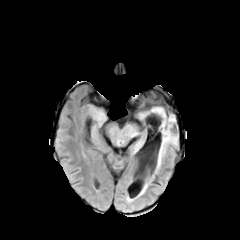
FLAIR MRI.
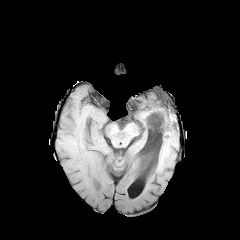
T1-weighted magnetic resonance of the same slice.
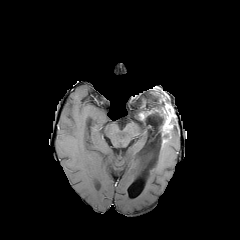
Post-contrast T1-weighted magnetic resonance.
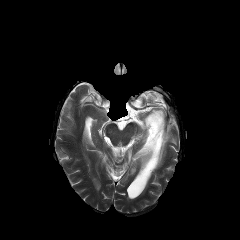
T2-weighted magnetic resonance.
Brain. Image size 240x240.
Non-enhancing tumor core at bbox=[146, 111, 164, 135]; bbox=[170, 115, 176, 133].
Edema at bbox=[156, 132, 177, 168].
Enhancing tumor at bbox=[148, 107, 174, 136].